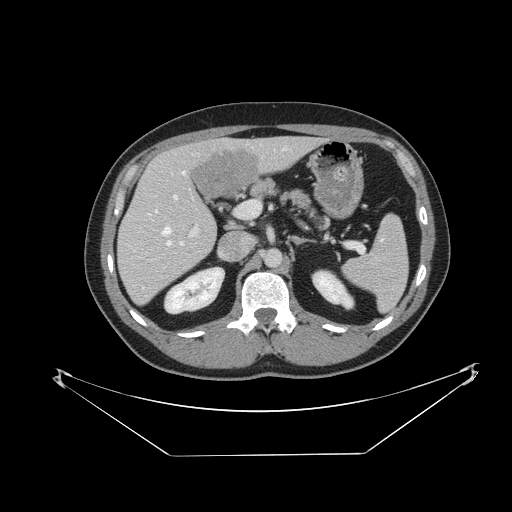 CT slice; 512x512; Abdomen
- spleen: bbox(343, 215, 407, 310)